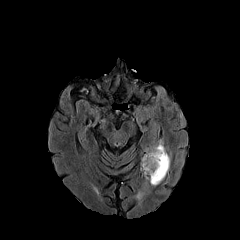
FLAIR MR.
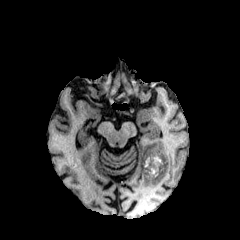
T1-weighted MR image.
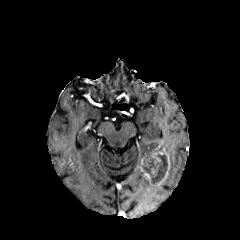
Same slice, post-contrast T1-weighted magnetic resonance.
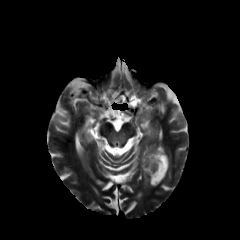
Same slice, T2-weighted MRI.
Brain
<segmentation>
  <non-enhancing_tumor_core>(144, 154, 167, 183)</non-enhancing_tumor_core>
  <enhancing_tumor>(157, 148, 170, 185), (140, 152, 161, 179)</enhancing_tumor>
</segmentation>